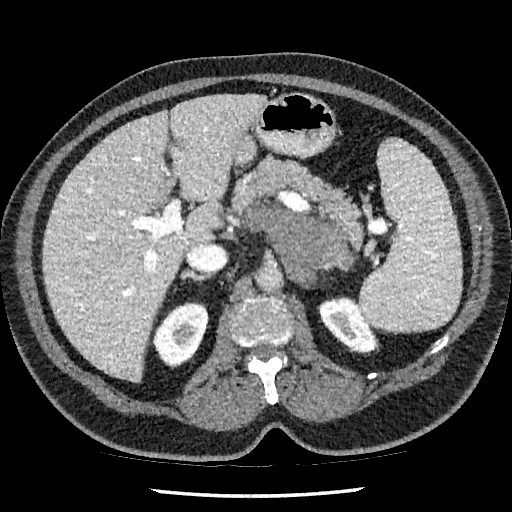

Computed tomography
kidney: box=[320, 299, 375, 351]; box=[154, 304, 207, 364] | liver lesion: box=[174, 139, 183, 149] | liver: box=[43, 95, 266, 381]